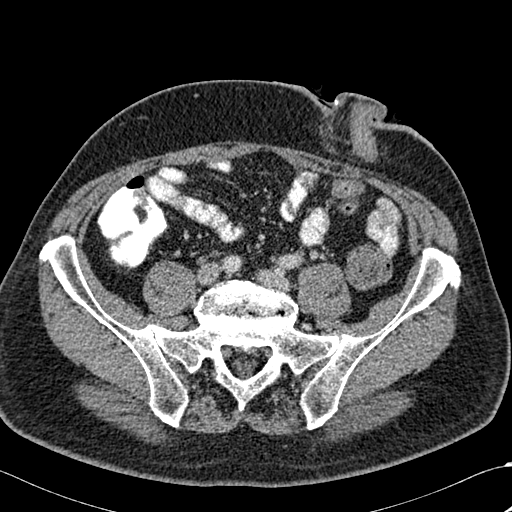
CT image.

• bone: 40, 236, 460, 429